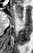 MRI
<segmentation>
  <anterior_hippocampus>15,4,23,19</anterior_hippocampus>
</segmentation>